CT.
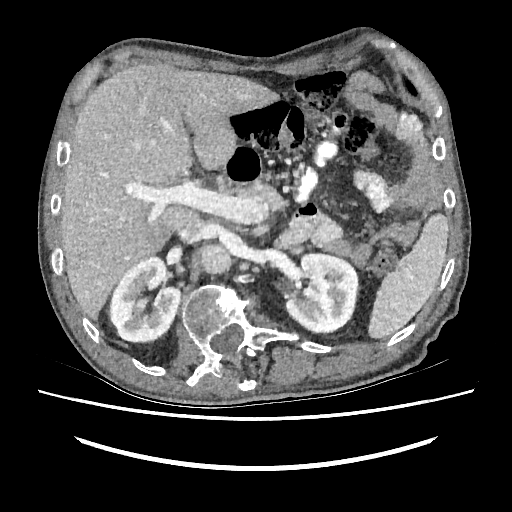

The liver appears at box(62, 65, 278, 318). 2 kidney regions are located at box(110, 257, 180, 341); box(286, 254, 357, 331).